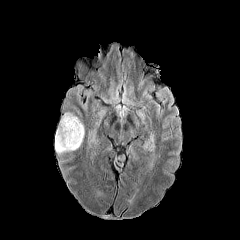
FLAIR MR.
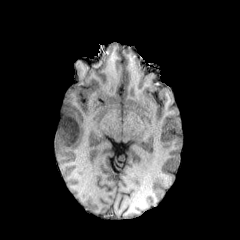
T1-weighted MR image of the same slice.
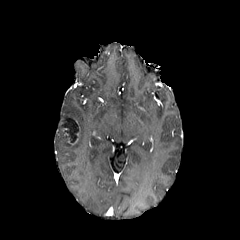
Post-contrast T1-weighted MR.
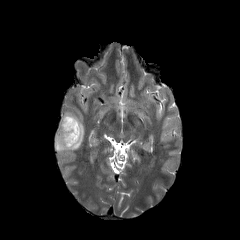
T2-weighted magnetic resonance.
Brain
Findings:
* edema: (55, 116, 84, 153)
* non-enhancing tumor core: (58, 113, 79, 142)